320x320 px; Slice 91/120; MRI slice
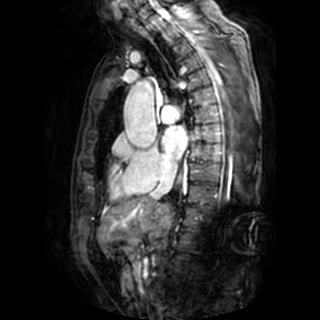 Left atrium — (x1=162, y1=126, x2=187, y2=158).